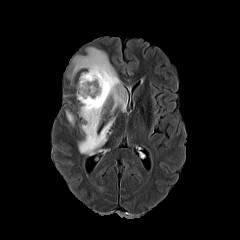
FLAIR MR image.
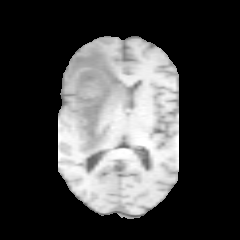
Same slice, T1-weighted MR.
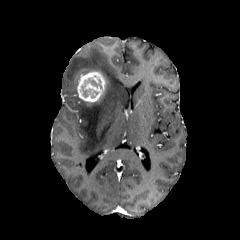
Post-contrast T1-weighted MR.
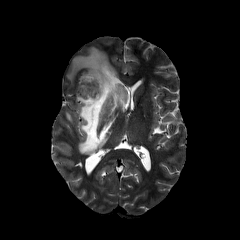
Same slice, T2-weighted MR.
240x240 px.
<segmentation>
  <edema>[x1=66, y1=110, x2=74, y2=125], [x1=67, y1=47, x2=128, y2=155]</edema>
  <enhancing_tumor>[x1=74, y1=68, x2=104, y2=103]</enhancing_tumor>
  <non-enhancing_tumor_core>[x1=90, y1=78, x2=102, y2=88]</non-enhancing_tumor_core>
</segmentation>